Slice index 482, CT slice
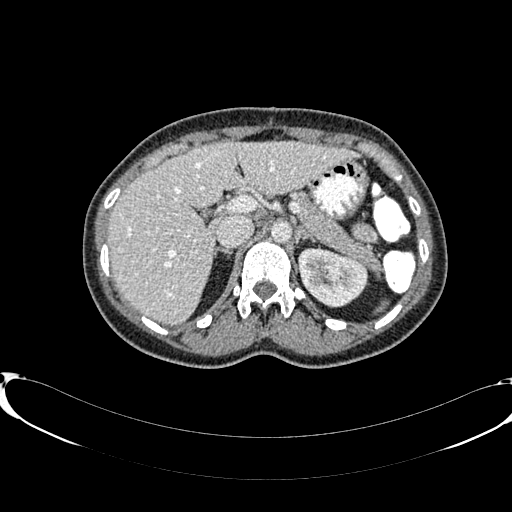 kidney:
  - (299,249,365,308)
liver:
  - (107,142,359,323)